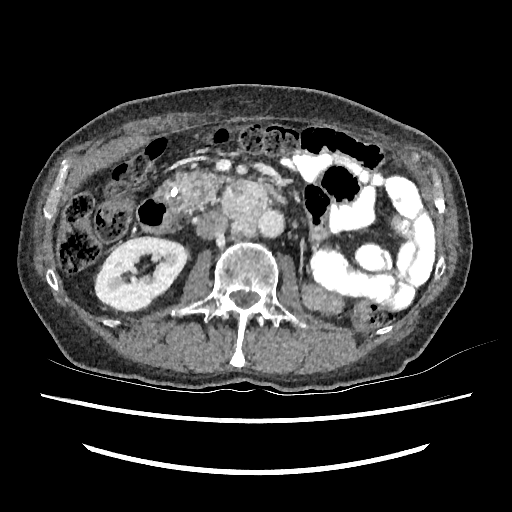

512x512 | CT scan slice

The kidney is bounded by [95,237,186,310].